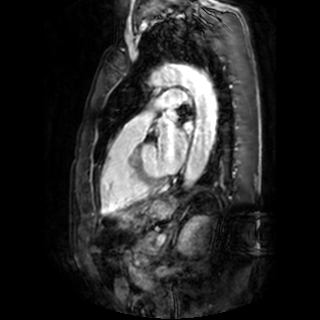
Heart, MR
<segmentation>
  <left_atrium>[x1=183, y1=122, x2=191, y2=131], [x1=166, y1=110, x2=176, y2=118], [x1=158, y1=126, x2=187, y2=174]</left_atrium>
</segmentation>